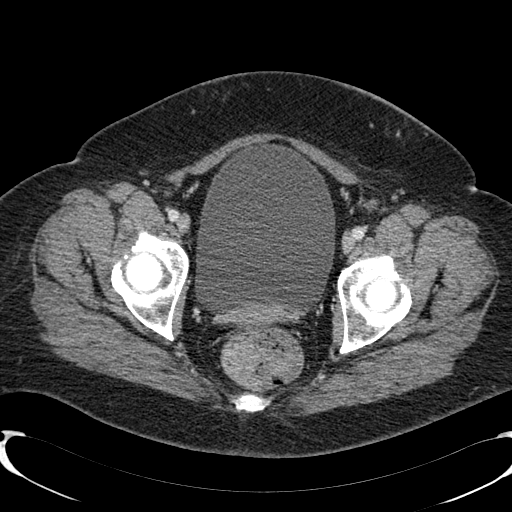

Computed tomography
<segmentation>
  <urinary_bladder>195 143 334 310</urinary_bladder>
</segmentation>